CT scan slice; 512x512 px; Slice index 172; Image width 386 mm

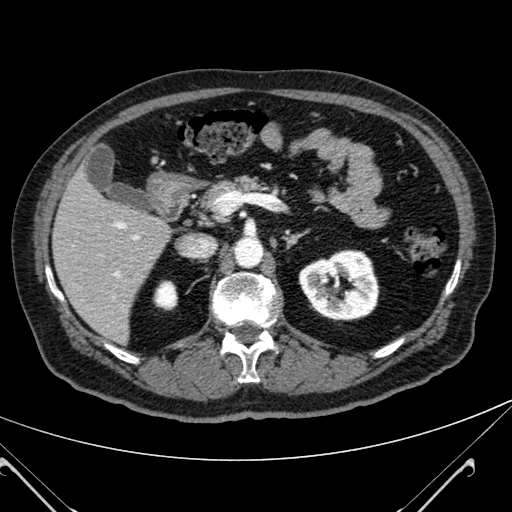
liver:
  - (50,179,170,345)
kidney:
  - (300,251,377,318)
  - (156,282,176,307)